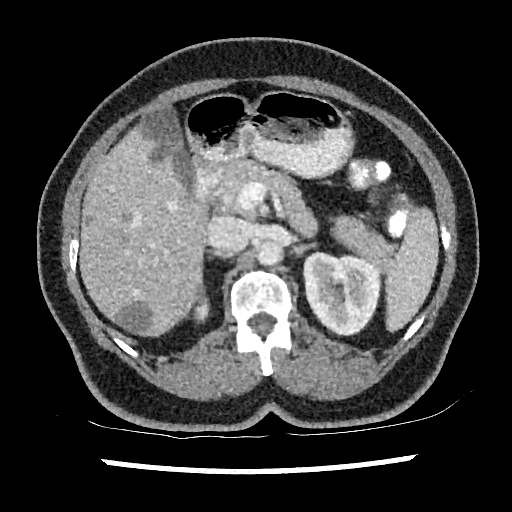 CT
Liver at bbox(80, 128, 207, 335).
Kidney at bbox(304, 253, 379, 334); bbox(198, 306, 206, 317).
Liver lesion at bbox(121, 235, 128, 244); bbox(115, 301, 151, 332); bbox(150, 152, 161, 161); bbox(121, 214, 131, 222); bbox(84, 215, 94, 225).